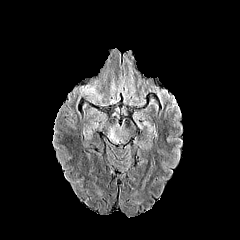
FLAIR MR.
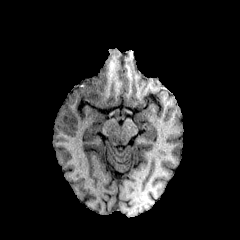
T1-weighted MR.
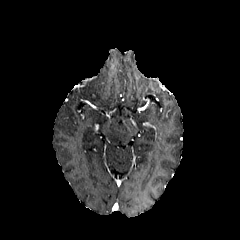
Post-contrast T1-weighted MRI.
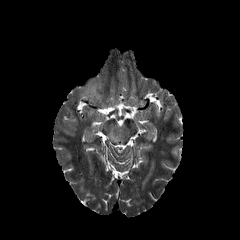
T2-weighted MR image.
{
  "edema": [
    "(80,84,102,104)"
  ]
}